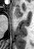
34x49 px, Hippocampus, MRI
<segmentation>
  <anterior_hippocampus><box>14,5,24,18</box></anterior_hippocampus>
</segmentation>